Computed tomography, Field of view 367 mm wide, 0.70 mm slice spacing 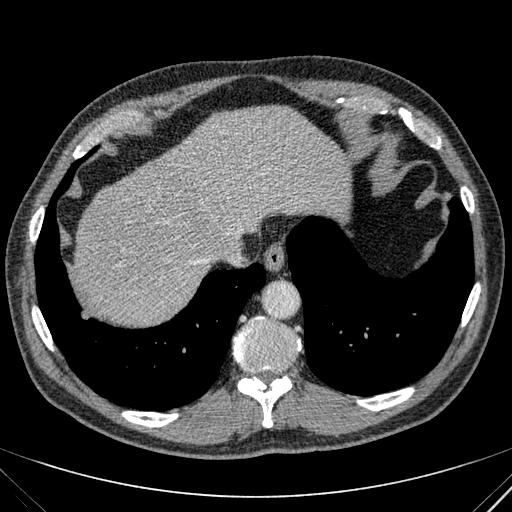 The liver appears at (x1=73, y1=107, x2=348, y2=323).